CT image; 512x512

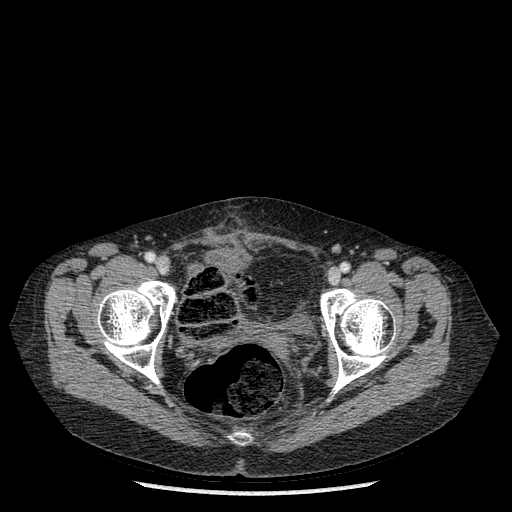 Bone: region(228, 431, 252, 445); region(96, 279, 176, 385); region(320, 288, 394, 395).